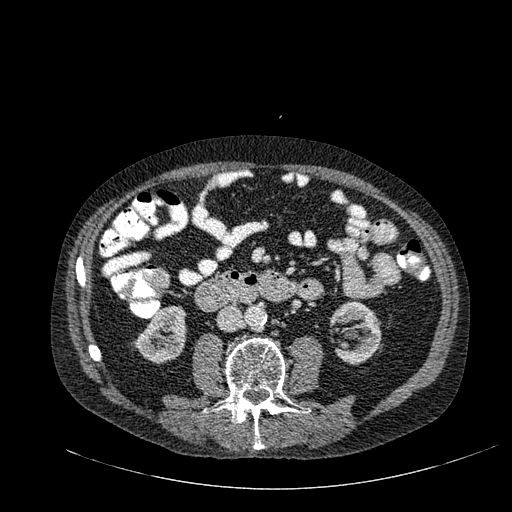 Abdomen. CT scan slice. Segmented structures:
* kidney: [x1=133, y1=305, x2=186, y2=363], [x1=330, y1=301, x2=381, y2=364]